Image width 426 mm; CT; Image size 512x512; Slice 49/113

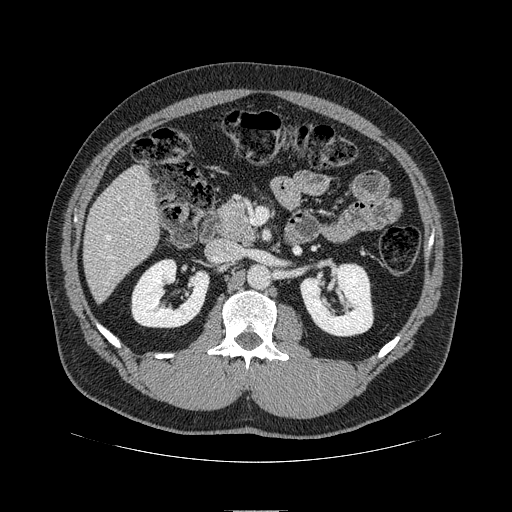 * pancreas: (x1=221, y1=201, x2=254, y2=242)